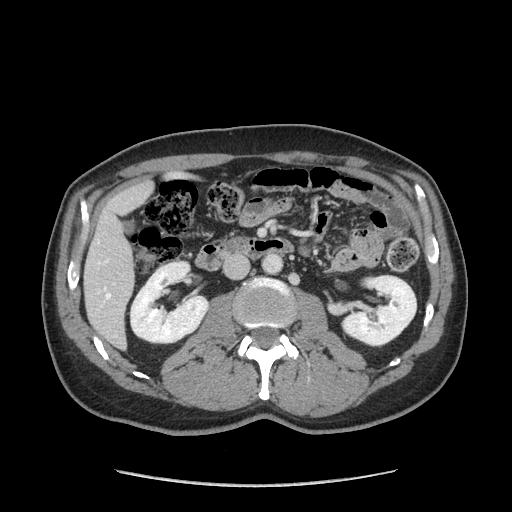

512x512 | Computed tomography
pancreas:
  - x1=224, y1=235, x2=248, y2=252